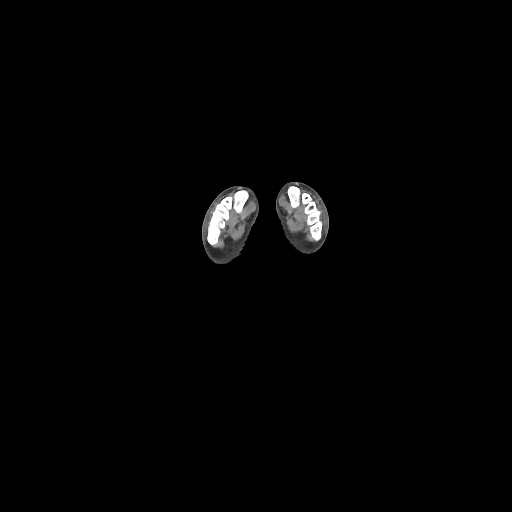
Computed tomography.

Segmented structures:
- bone: left=207, top=190, right=248, bottom=244; left=288, top=186, right=321, bottom=240